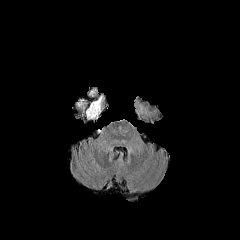
FLAIR MRI.
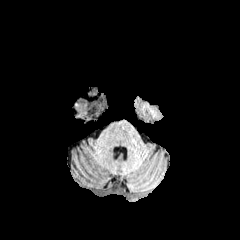
T1-weighted MRI of the same slice.
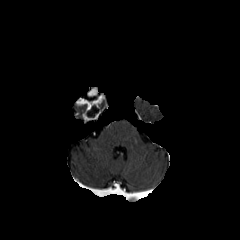
Post-contrast T1-weighted MRI.
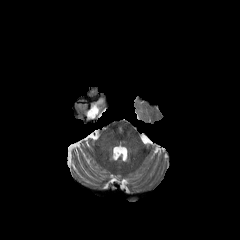
T2-weighted MRI.
240x240 px. Brain.
enhancing tumor: (88,87,97,96), (76,93,108,123) | non-enhancing tumor core: (86,104,97,117), (72,102,86,119), (79,91,99,101)